Liver, CT image 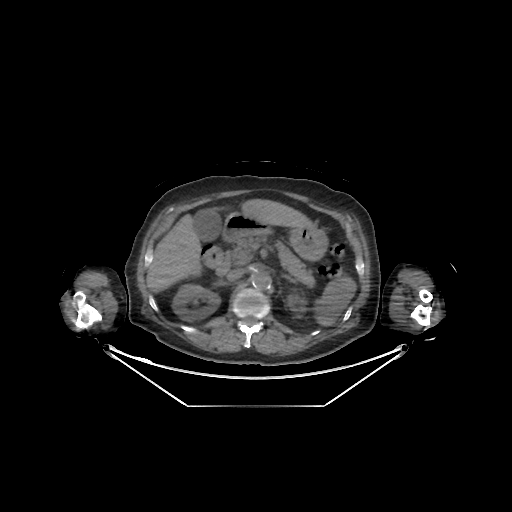 3 bone regions appear at bbox=[233, 289, 268, 347]; bbox=[73, 291, 101, 328]; bbox=[411, 289, 432, 325]. 2 kidney regions are located at bbox=[287, 294, 307, 316]; bbox=[172, 283, 220, 321]. 2 liver regions appear at bbox=[147, 215, 200, 290]; bbox=[243, 200, 314, 229].